FLAIR magnetic resonance.
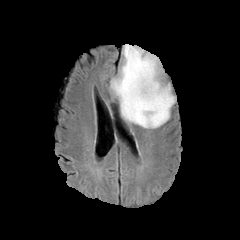
T1-weighted magnetic resonance.
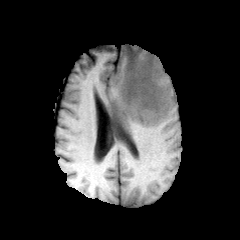
Post-contrast T1-weighted MRI.
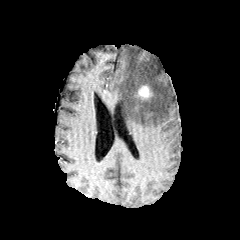
T2-weighted magnetic resonance.
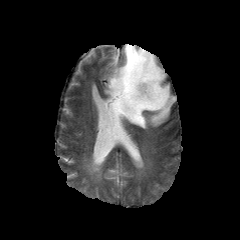
{"edema": ["109:44:175:128"], "enhancing_tumor": ["135:83:152:100"]}